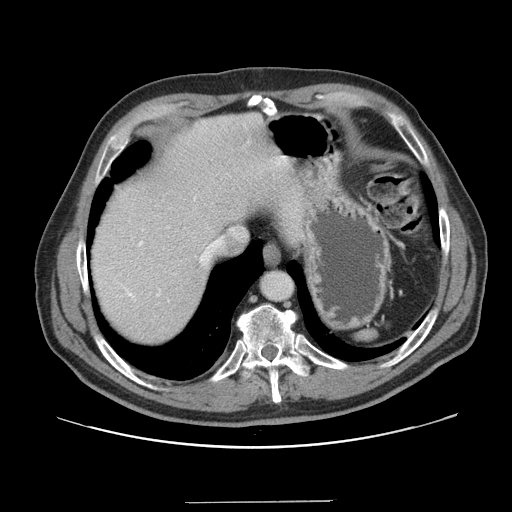
Abdomen | CT slice
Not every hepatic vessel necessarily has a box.
hepatic_vessel:
  - 200 239 220 260